Abdomen; Slice 121 of 152; CT scan slice 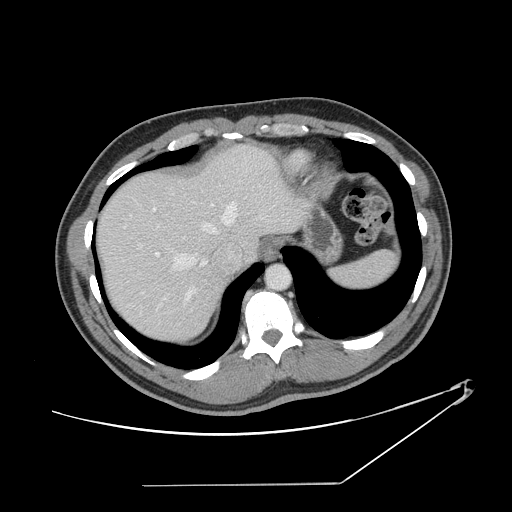

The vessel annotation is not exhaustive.
hepatic_vessel:
  - (163,297,165,299)
  - (154,208,155,210)
  - (210,204,213,206)
  - (259,215,264,218)
  - (175,253,197,268)
  - (205,223,216,233)
  - (222,203,236,225)
  - (187,288,195,298)
  - (139,244,141,247)
  - (201,260,206,264)
  - (155,252,158,255)
  - (124,226,125,227)